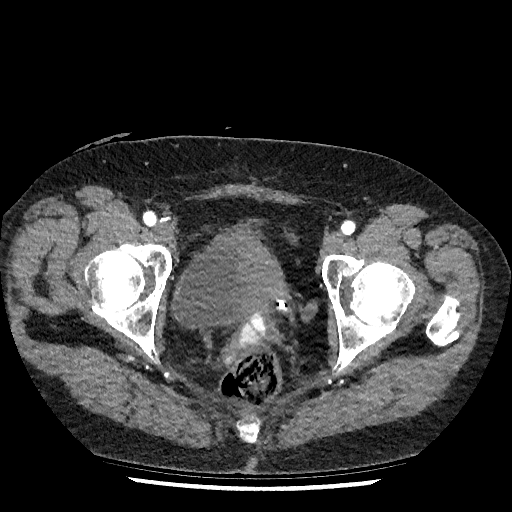
Pelvis, CT slice
The urinary bladder is bounded by (x1=170, y1=222, x2=287, y2=330).